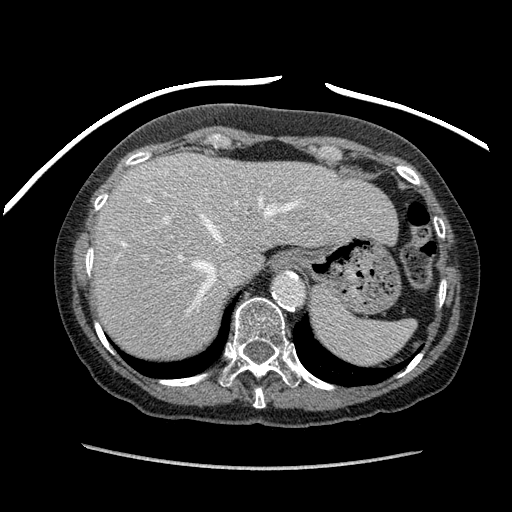

512x512 px; CT slice

Annotated regions:
- liver: left=93, top=153, right=396, bottom=358